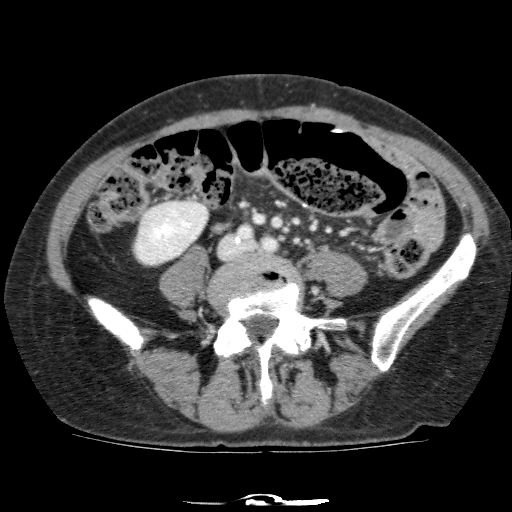 Computed tomography
<segmentation>
  <kidney>[x1=136, y1=202, x2=207, y2=264]</kidney>
</segmentation>